FLAIR MR image.
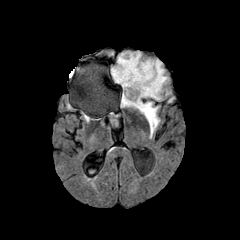
T1-weighted MRI.
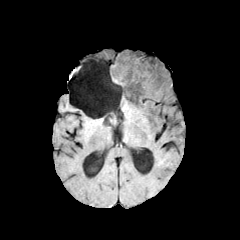
Post-contrast T1-weighted MR.
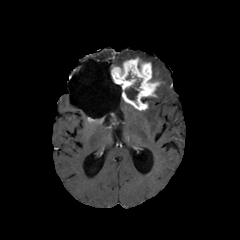
T2-weighted MR image.
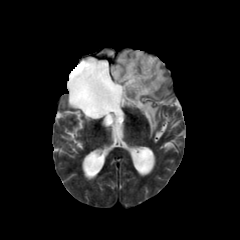
Brain.
Edema: bounding box (140,100,160,135), (120,99,133,107), (116,52,168,101).
Enhancing tumor: bounding box (111,57,159,109).
Non-enhancing tumor core: bounding box (140,96,151,109), (124,86,138,100).